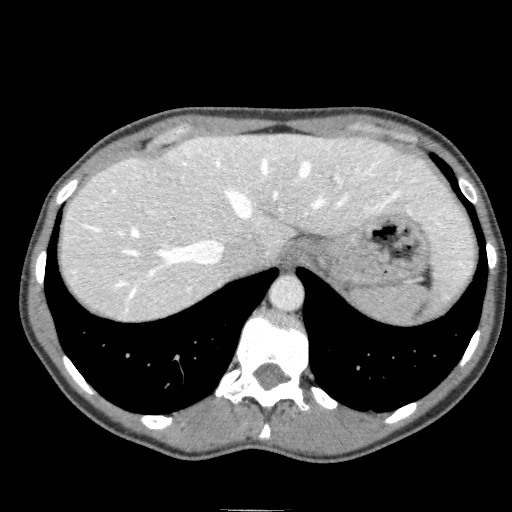 CT slice.
The liver is bounded by [x1=60, y1=133, x2=474, y2=322].